MR image. Slice 84/120. Image size 320x320. Heart. 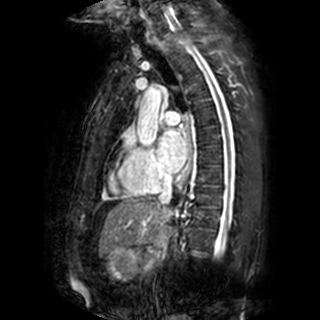
Left atrium at <box>158,128,186,173</box>.